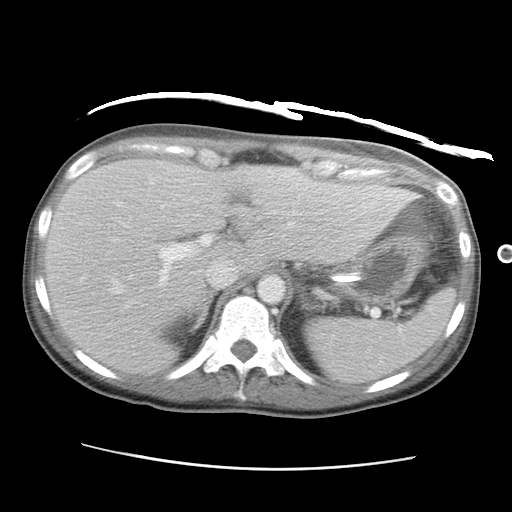

Image size 512x512. Computed tomography.
The liver is bounded by <box>44,159,417,376</box>.